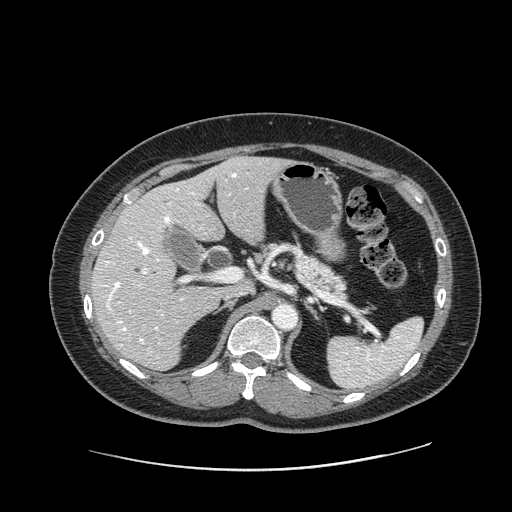 CT slice | Image size 512x512
Pancreas at region(261, 245, 274, 253); region(299, 255, 346, 301).